FLAIR magnetic resonance.
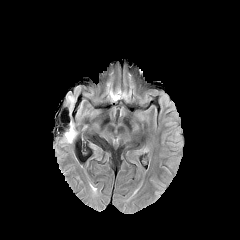
T1-weighted MRI.
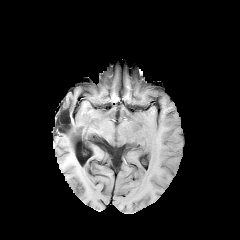
Post-contrast T1-weighted MR image.
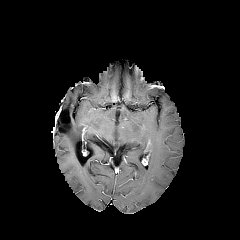
T2-weighted MR.
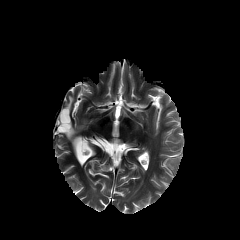
edema:
  - (left=61, top=120, right=77, bottom=145)
  - (left=66, top=95, right=75, bottom=113)